Field of view 240x240 mm; Slice 54 of 155
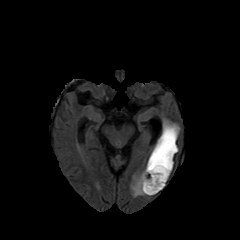
FLAIR MR image.
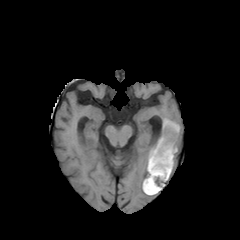
T1-weighted MRI.
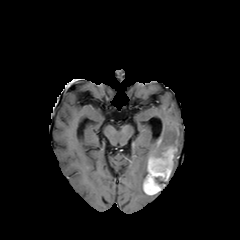
Post-contrast T1-weighted MR.
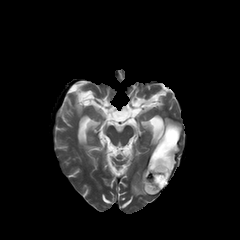
T2-weighted MRI.
{
  "enhancing_tumor": [
    "[x1=144, y1=147, x2=173, y2=194]"
  ],
  "non-enhancing_tumor_core": [
    "[x1=155, y1=177, x2=166, y2=189]",
    "[x1=150, y1=126, x2=178, y2=157]",
    "[x1=142, y1=166, x2=153, y2=190]"
  ],
  "edema": [
    "[x1=131, y1=162, x2=147, y2=196]",
    "[x1=162, y1=118, x2=179, y2=155]"
  ]
}